FLAIR magnetic resonance.
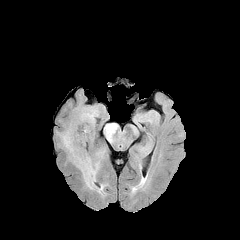
T1-weighted MRI.
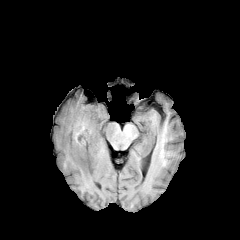
Post-contrast T1-weighted MRI.
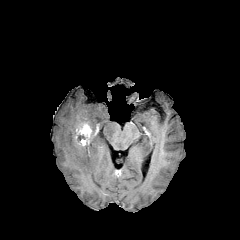
T2-weighted MR image.
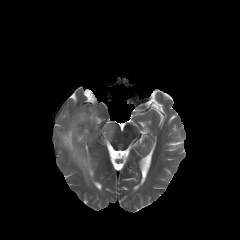
Brain
<segmentation>
  <enhancing_tumor>bbox(76, 124, 91, 145)</enhancing_tumor>
  <edema>bbox(60, 126, 105, 194); bbox(103, 123, 115, 142); bbox(78, 105, 106, 126)</edema>
</segmentation>